CT scan slice, Slice index 61, Abdomen
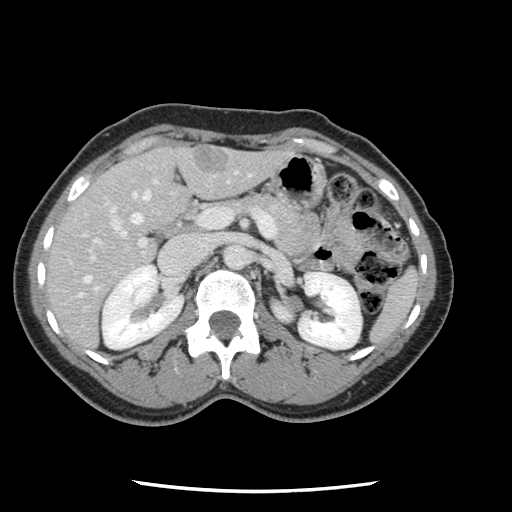

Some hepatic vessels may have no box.
12 hepatic vessel regions are located at [110, 205, 114, 213], [94, 287, 97, 290], [131, 213, 141, 223], [84, 276, 90, 281], [133, 193, 137, 196], [79, 293, 81, 295], [110, 216, 125, 235], [138, 239, 145, 245], [90, 256, 93, 259], [142, 191, 149, 199], [95, 239, 98, 241], [153, 180, 155, 181]. The liver tumor is bounded by [194, 151, 229, 172].